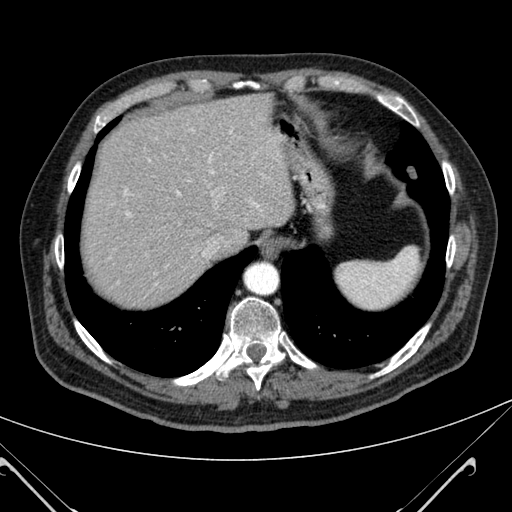

Liver; 512x512 px; CT image
The liver is bounded by x1=81, y1=93, x2=295, y2=309.